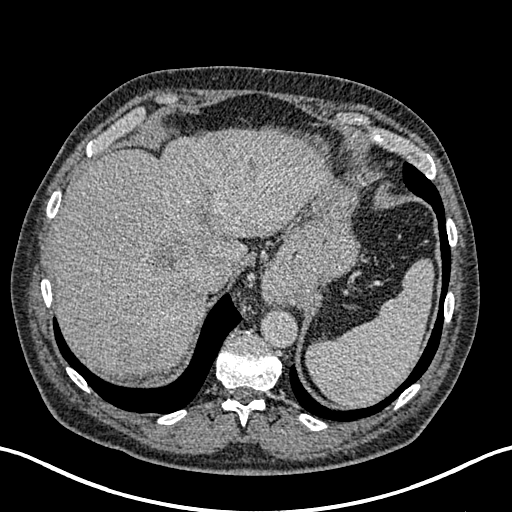
Computed tomography

Liver: bounding box 49 128 325 377.
Focal liver lesion: bounding box 116 345 139 373, 147 234 214 279, 187 204 212 229, 246 160 257 173, 166 279 203 304.